Slice 60 of 155
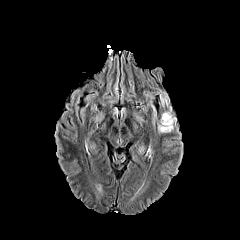
FLAIR MR image.
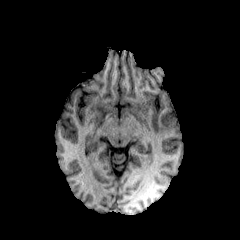
T1-weighted magnetic resonance.
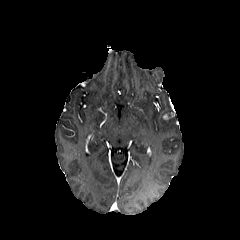
Post-contrast T1-weighted magnetic resonance of the same slice.
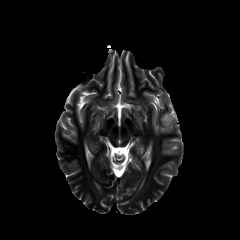
T2-weighted MRI of the same slice.
Segmented structures:
• enhancing tumor: 162:112:174:122
• edema: 145:94:176:135, 153:89:172:114